Abdomen | CT | 512x512 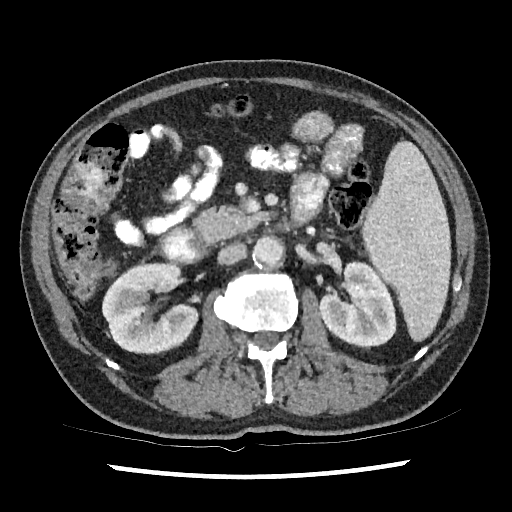
<segmentation>
  <kidney>x1=319 y1=262 x2=395 y2=346, x1=102 y1=264 x2=197 y2=352</kidney>
</segmentation>